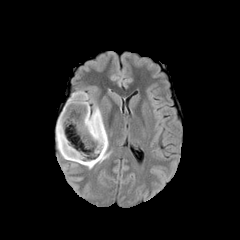
FLAIR MR image.
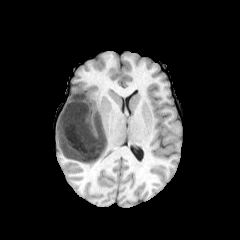
T1-weighted MRI of the same slice.
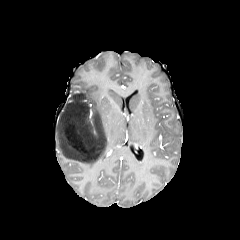
Post-contrast T1-weighted MR image.
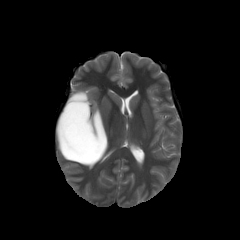
T2-weighted MR.
Image size 240x240; Head
Segmented structures:
• non-enhancing tumor core: <box>58,91,111,163</box>
• edema: <box>84,92,108,149</box>, <box>56,120,79,164</box>, <box>81,157,106,169</box>